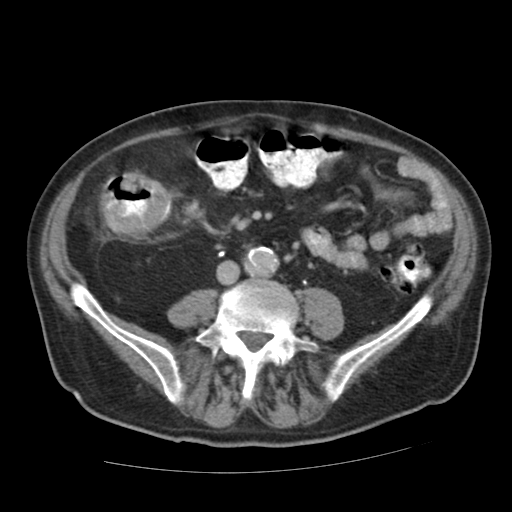 512x512 px; CT image
<segmentation>
  <colon_tumor>box=[102, 174, 167, 235]</colon_tumor>
</segmentation>